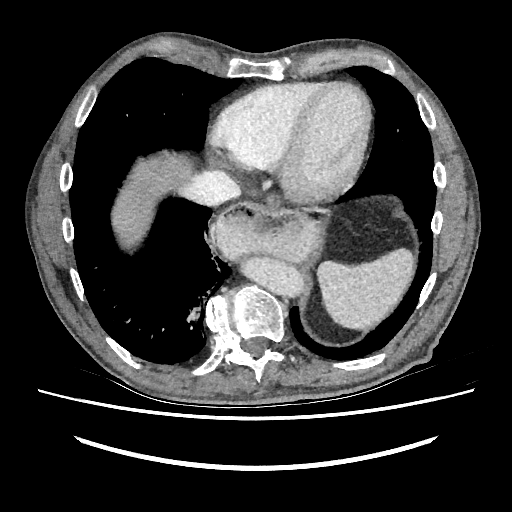

Abdomen. CT image.

The liver is located at (112,154,193,249).